CT image | Slice 62/455 | Image size 512x512 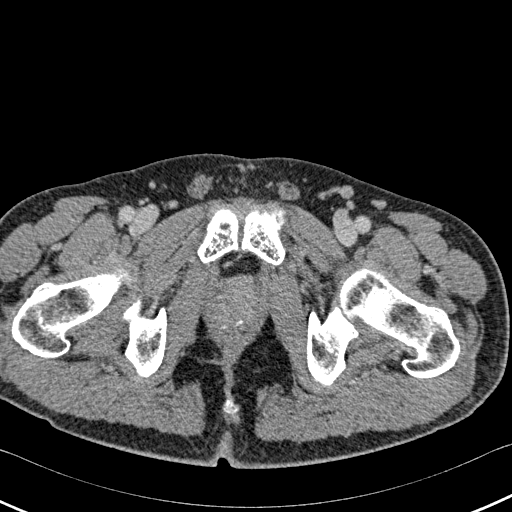

4 bone regions are bounded by 0,274,166,376; 307,269,459,384; 197,209,284,265; 224,400,237,413.